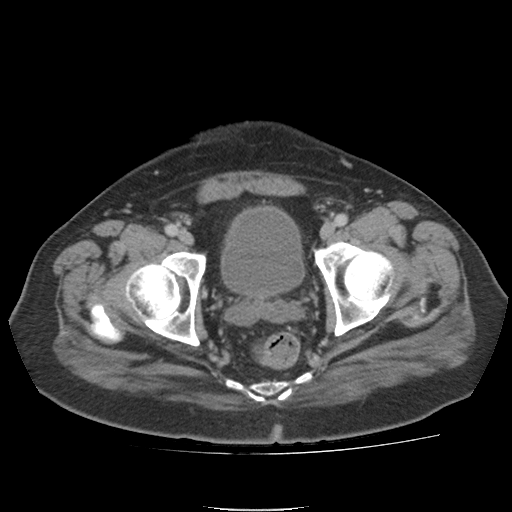
512x512. Lower abdomen. CT image. The urinary bladder is at rect(221, 210, 299, 298).